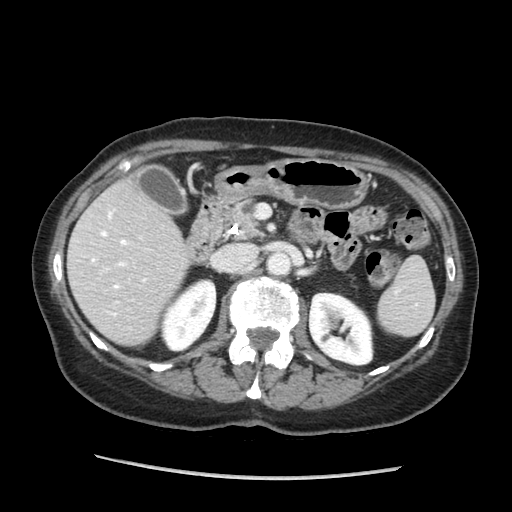 CT slice. 512x512 px.
pancreas:
  - x1=224 y1=200 x2=259 y2=237